Liver; Slice 491/836; Computed tomography 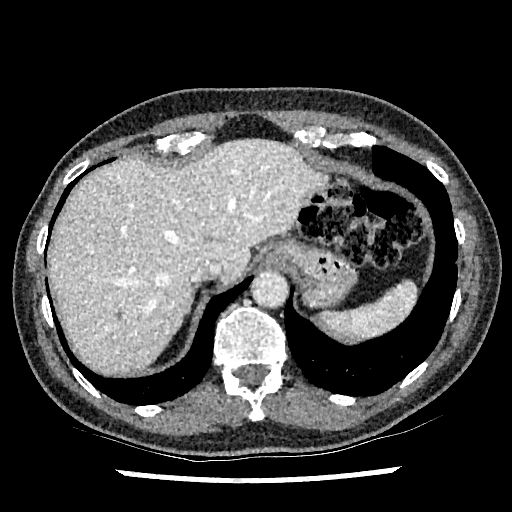
The liver lies within box(48, 139, 326, 374).